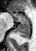
MR image; Hippocampus

<segmentation>
  <posterior_hippocampus>l=14, t=23, r=30, b=40</posterior_hippocampus>
  <anterior_hippocampus>l=14, t=14, r=28, b=22</anterior_hippocampus>
</segmentation>